CT slice. Image width 330 mm. Slice 171 of 188. 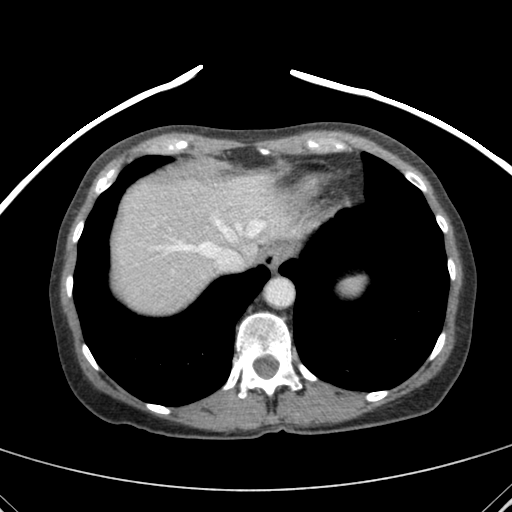
Segmented structures:
* liver: [x1=113, y1=163, x2=311, y2=312]